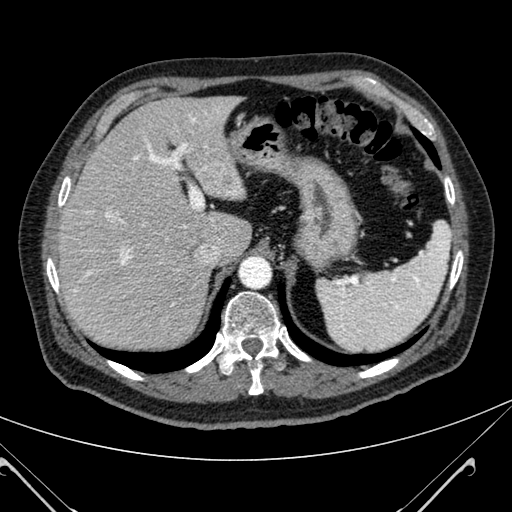
Image size 512x512, CT
Liver = region(59, 95, 251, 350).